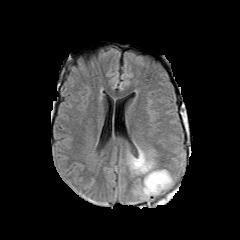
FLAIR MR.
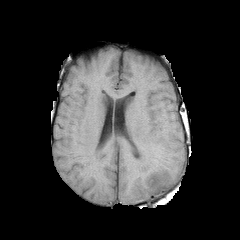
T1-weighted MRI of the same slice.
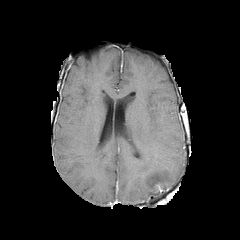
Same slice, post-contrast T1-weighted MRI.
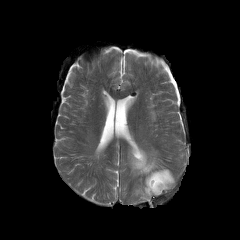
T2-weighted magnetic resonance of the same slice.
edema:
  - [128, 145, 174, 200]